Image size 240x240, Head
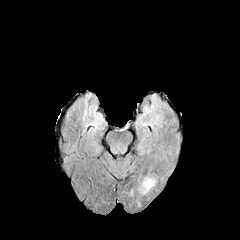
FLAIR MR image.
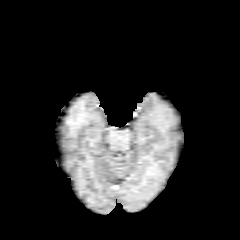
T1-weighted MR image.
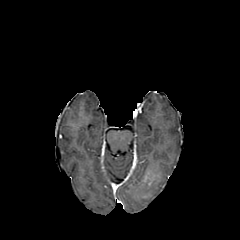
Post-contrast T1-weighted MR image of the same slice.
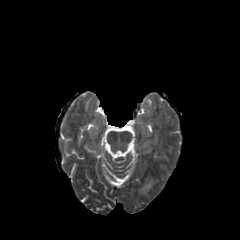
T2-weighted MRI.
The edema lies within (x1=140, y1=177, x2=156, y2=193).